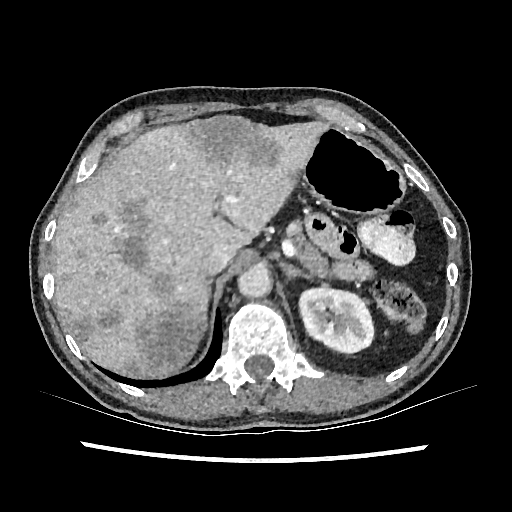

CT scan slice. 9 focal liver lesion regions appear at box(96, 272, 105, 278); box(91, 212, 107, 224); box(94, 305, 122, 333); box(117, 199, 150, 271); box(124, 271, 203, 376); box(77, 250, 85, 258); box(70, 316, 94, 345); box(287, 168, 301, 185); box(185, 117, 283, 171). The liver appears at box(53, 122, 326, 374). The kidney appears at box(300, 288, 373, 352).